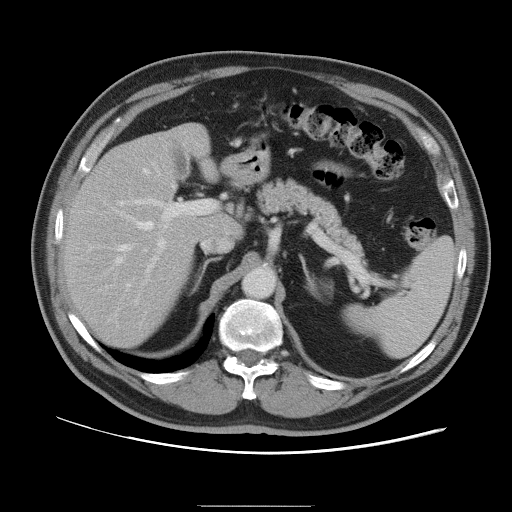

CT image

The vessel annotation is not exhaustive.
• hepatic vessel (most prominent 15 of 17): <bbox>88, 246, 91, 250</bbox>, <bbox>146, 238, 165, 274</bbox>, <bbox>144, 278, 148, 283</bbox>, <bbox>118, 198, 162, 205</bbox>, <bbox>172, 185, 174, 187</bbox>, <bbox>118, 244, 131, 250</bbox>, <bbox>143, 169, 149, 173</bbox>, <bbox>115, 258, 121, 263</bbox>, <bbox>103, 201, 105, 204</bbox>, <bbox>134, 298, 137, 303</bbox>, <bbox>152, 162, 160, 174</bbox>, <bbox>144, 248, 146, 250</bbox>, <bbox>114, 210, 153, 229</bbox>, <bbox>126, 283, 130, 291</bbox>, <bbox>163, 224, 169, 227</bbox>